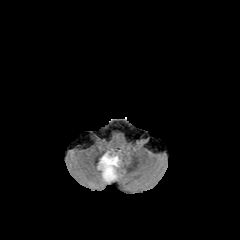
FLAIR MRI.
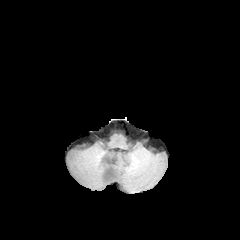
Same slice, T1-weighted magnetic resonance.
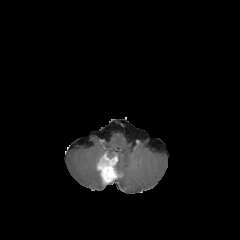
Same slice, post-contrast T1-weighted MR.
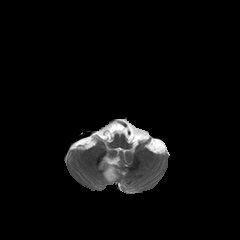
T2-weighted magnetic resonance.
Head
{
  "enhancing_tumor": [
    "l=100, t=156, r=114, b=177"
  ],
  "non-enhancing_tumor_core": [
    "l=102, t=171, r=115, b=183"
  ]
}